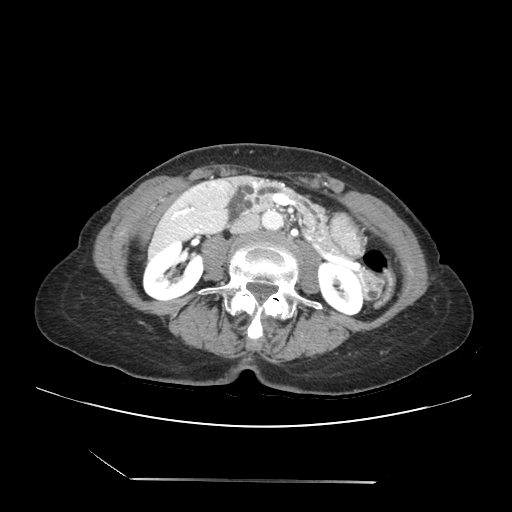

Computed tomography; Abdomen
Pancreas = (226, 179, 355, 268).